Slice index 82
FLAIR MRI.
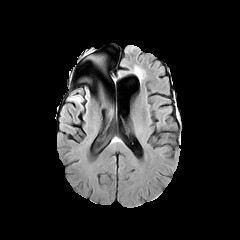
T1-weighted MRI.
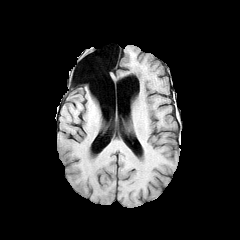
Post-contrast T1-weighted MR.
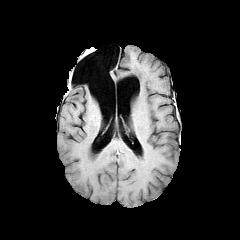
T2-weighted MR.
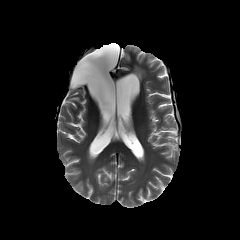
• edema: (69, 94, 83, 105)